CT slice

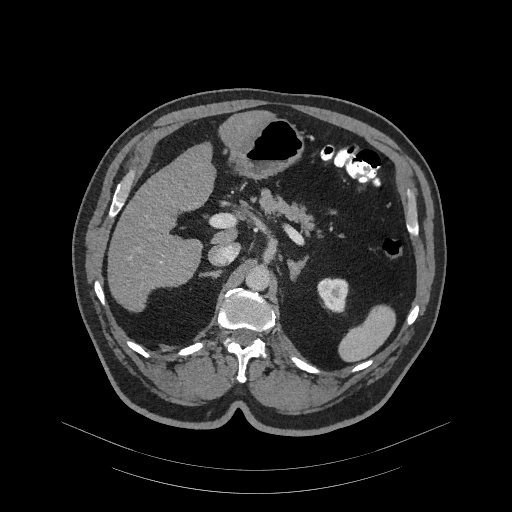 Pancreas — 258:189:316:233.